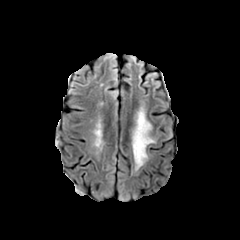
FLAIR MRI.
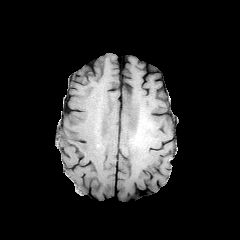
Same slice, T1-weighted MRI.
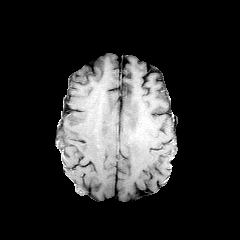
Same slice, post-contrast T1-weighted MRI.
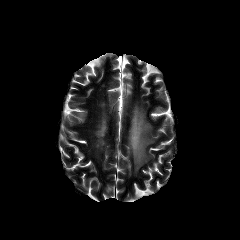
T2-weighted magnetic resonance.
Edema: bounding box (131, 110, 154, 170).